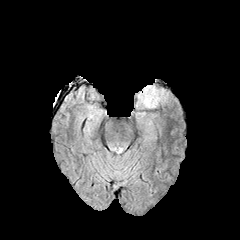
FLAIR MRI.
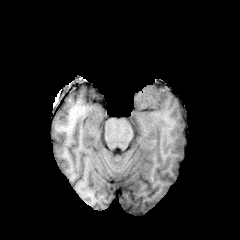
T1-weighted magnetic resonance of the same slice.
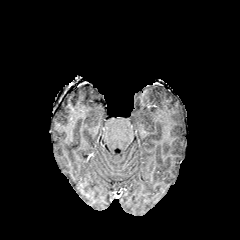
Post-contrast T1-weighted MR image of the same slice.
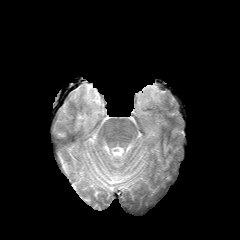
T2-weighted magnetic resonance.
- edema: x1=143 y1=85 x2=159 y2=105